Image size 240x240, Field of view 240 mm wide, 1.00 mm slice spacing
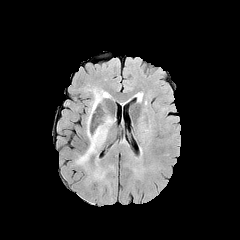
FLAIR MR.
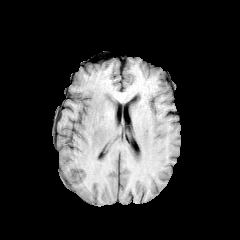
T1-weighted magnetic resonance.
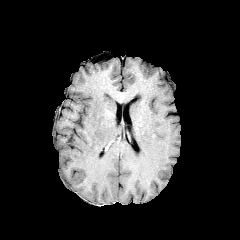
Post-contrast T1-weighted MRI.
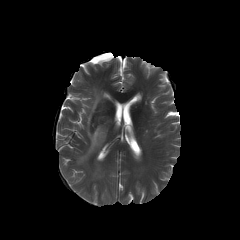
T2-weighted MR.
Edema at x1=76 y1=87 x2=111 y2=164.